240x240. Slice 61 of 155.
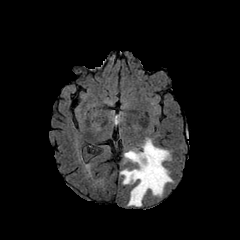
FLAIR MR.
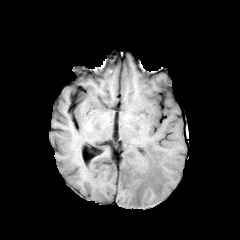
T1-weighted MR.
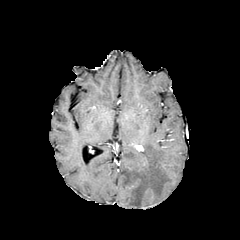
Post-contrast T1-weighted magnetic resonance.
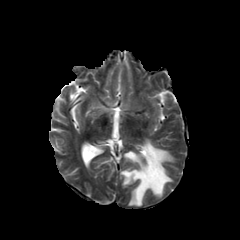
T2-weighted magnetic resonance.
The edema is at <box>120,138,172,206</box>.